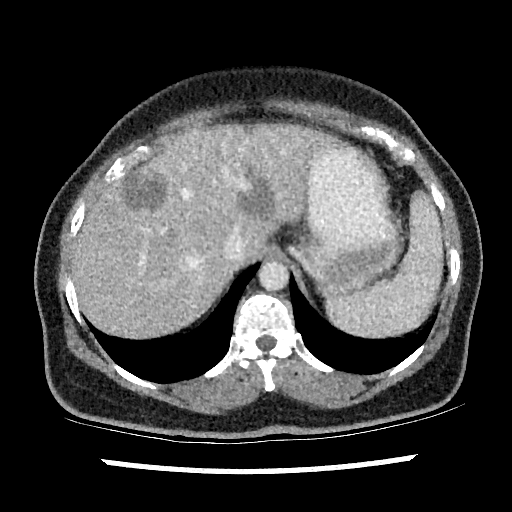

512x512 px. CT scan slice. liver:
  - left=72, top=125, right=337, bottom=336
hepatic_lesion:
  - left=236, top=180, right=273, bottom=214
  - left=121, top=172, right=165, bottom=209